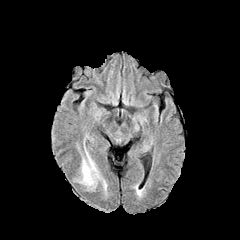
FLAIR MRI.
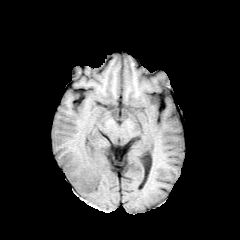
T1-weighted MR image.
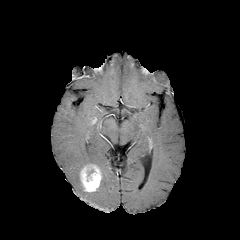
Post-contrast T1-weighted MRI of the same slice.
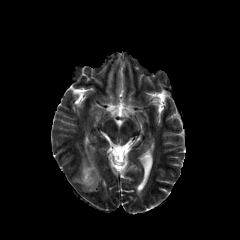
Same slice, T2-weighted MR.
Brain.
Edema: bounding box l=81, t=149, r=95, b=168.
Enhancing tumor: bounding box l=80, t=165, r=100, b=191.